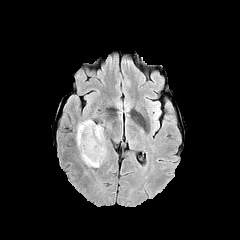
FLAIR MRI.
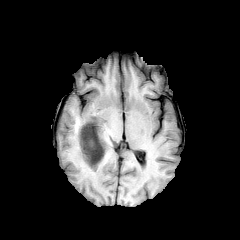
T1-weighted MR of the same slice.
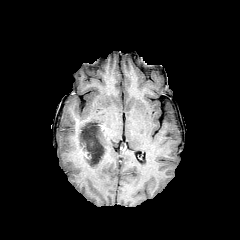
Post-contrast T1-weighted magnetic resonance.
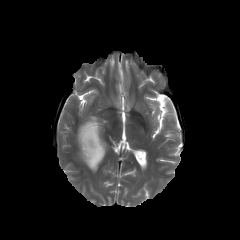
T2-weighted MRI of the same slice.
<segmentation>
  <edema>l=82, t=123, r=107, b=168; l=76, t=119, r=93, b=159; l=150, t=102, r=159, b=113</edema>
  <non-enhancing_tumor_core>l=80, t=122, r=103, b=164</non-enhancing_tumor_core>
</segmentation>